FLAIR magnetic resonance.
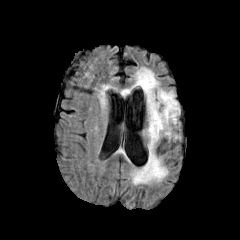
T1-weighted MR image.
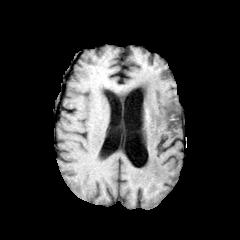
Post-contrast T1-weighted magnetic resonance.
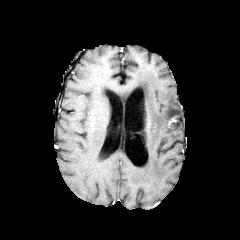
T2-weighted MRI.
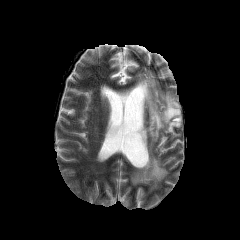
Brain.
2 edema regions are located at box=[119, 67, 180, 184]; box=[100, 85, 110, 104].